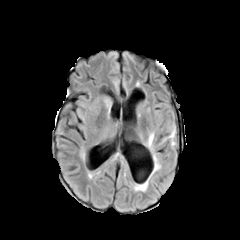
FLAIR MR.
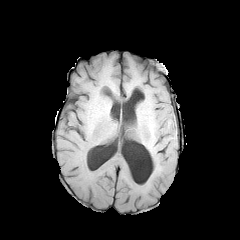
T1-weighted MRI.
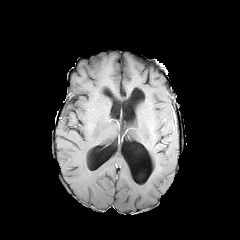
Post-contrast T1-weighted magnetic resonance.
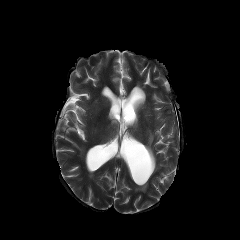
T2-weighted MRI.
240x240
edema: [x1=134, y1=179, x2=148, y2=191], [x1=145, y1=132, x2=161, y2=175], [x1=161, y1=124, x2=175, y2=144]